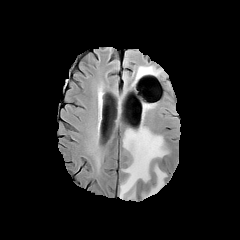
FLAIR MRI.
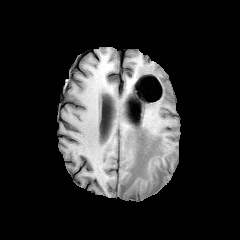
T1-weighted magnetic resonance of the same slice.
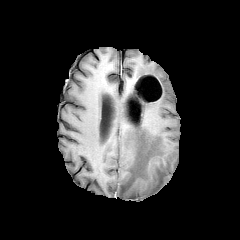
Post-contrast T1-weighted MR of the same slice.
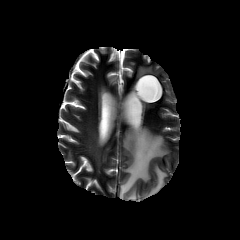
T2-weighted MR image.
Brain | 240x240 px
3 edema regions are bounded by (left=120, top=123, right=168, bottom=199), (left=148, top=165, right=166, bottom=195), (left=136, top=66, right=159, bottom=77).